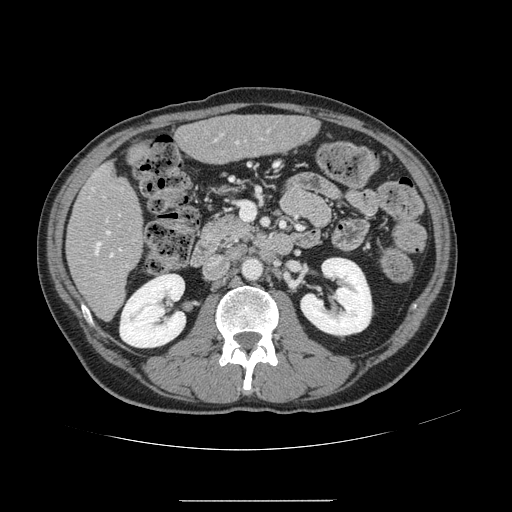

Computed tomography

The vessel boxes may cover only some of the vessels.
6 hepatic vessel regions are located at {"x1": 214, "y1": 139, "x2": 216, "y2": 140}, {"x1": 95, "y1": 242, "x2": 100, "y2": 254}, {"x1": 118, "y1": 248, "x2": 121, "y2": 250}, {"x1": 106, "y1": 232, "x2": 109, "y2": 234}, {"x1": 91, "y1": 188, "x2": 94, "y2": 190}, {"x1": 110, "y1": 253, "x2": 112, "y2": 256}.